Abdomen | Image size 512x512 | Slice index 192 | Computed tomography 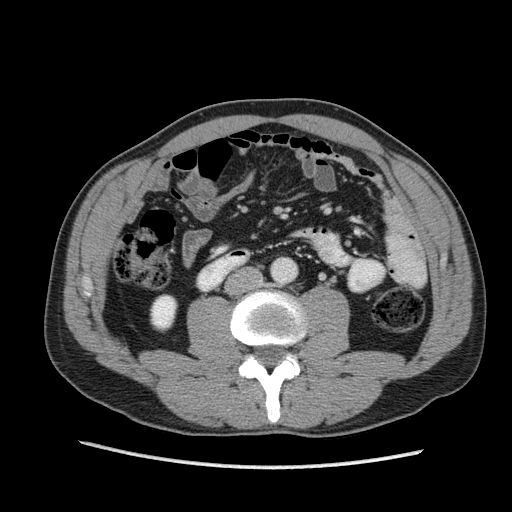
The kidney is at (152, 296, 174, 327).